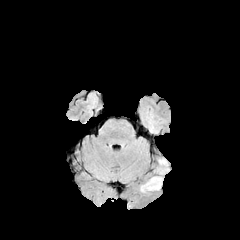
FLAIR MR image.
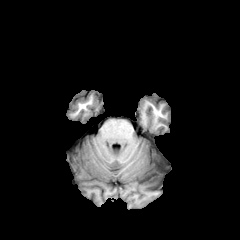
T1-weighted MR.
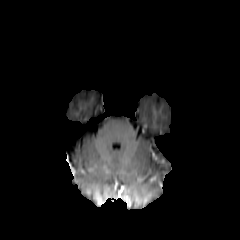
Post-contrast T1-weighted MR of the same slice.
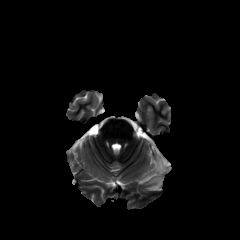
T2-weighted MR image.
Brain; 240x240 px
Edema — l=144, t=156, r=169, b=190.
Non-enhancing tumor core — l=159, t=159, r=167, b=172.